Field of view 240 mm wide, 1.00 mm slice spacing, 240x240 px, Head
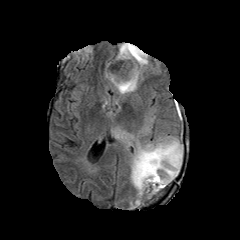
FLAIR MRI.
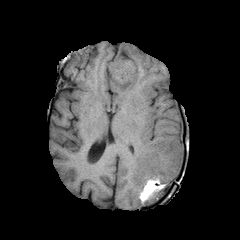
T1-weighted MRI.
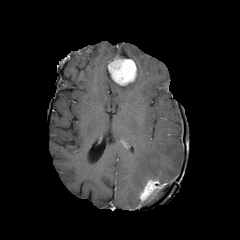
Post-contrast T1-weighted MR image.
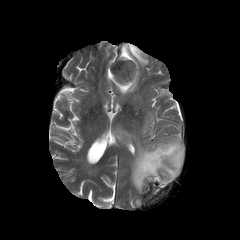
Same slice, T2-weighted magnetic resonance.
2 edema regions are bounded by <bbox>131, 135, 183, 197</bbox>, <bbox>111, 43, 148, 94</bbox>. 2 non-enhancing tumor core regions are bounded by <bbox>108, 59, 129, 77</bbox>, <bbox>117, 50, 133, 58</bbox>. 2 enhancing tumor regions are bounded by <bbox>111, 58, 136, 85</bbox>, <bbox>140, 180, 166, 199</bbox>.